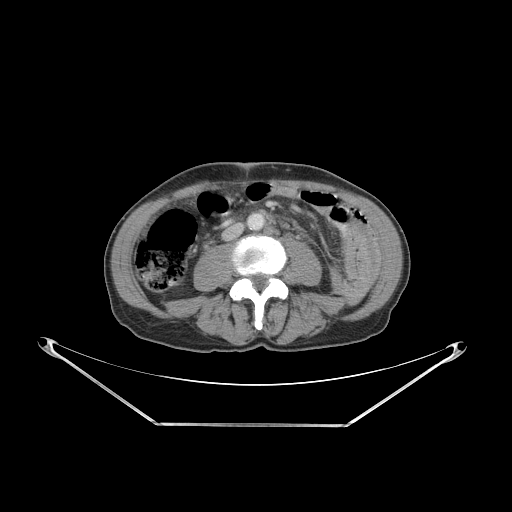

Computed tomography

bone:
  - [230,237,287,329]